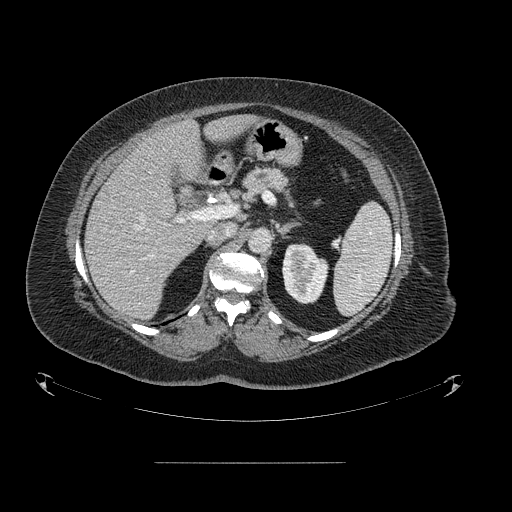 Computed tomography
pancreas: {"x1": 243, "y1": 169, "x2": 291, "y2": 203}